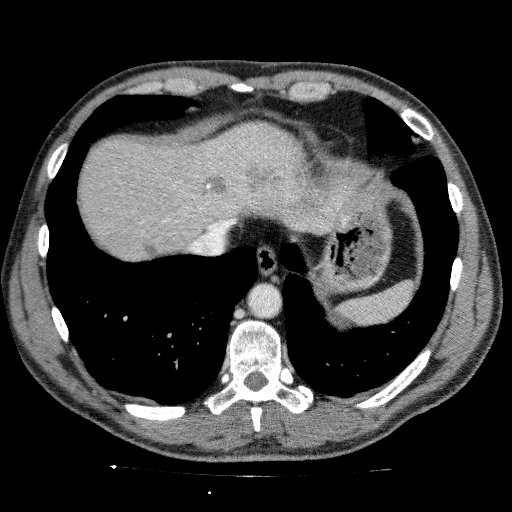

512x512; CT slice; Abdomen
liver lesion: 291, 171, 301, 181; 197, 175, 229, 197; 245, 165, 279, 190; 139, 240, 157, 255 | liver: 79, 120, 350, 262